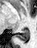

37x48 px, Hippocampus, MR image
Posterior hippocampus: 16:29:29:41.